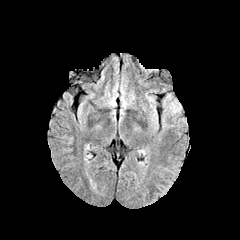
FLAIR MRI.
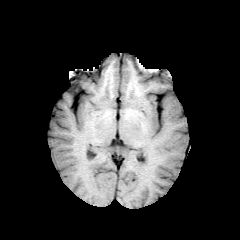
T1-weighted MRI.
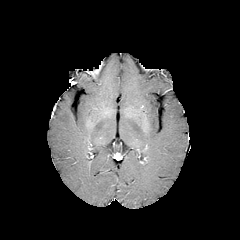
Same slice, post-contrast T1-weighted magnetic resonance.
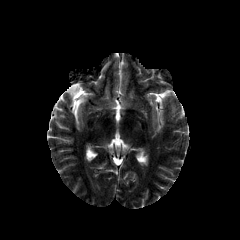
T2-weighted MR of the same slice.
Brain, Image size 240x240
2 edema regions appear at (x1=148, y1=98, x2=157, y2=129), (x1=162, y1=93, x2=181, y2=129).